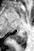
Magnetic resonance; Medial temporal lobe; 34x51
Posterior hippocampus: bounding box left=11, top=34, right=26, bottom=45.